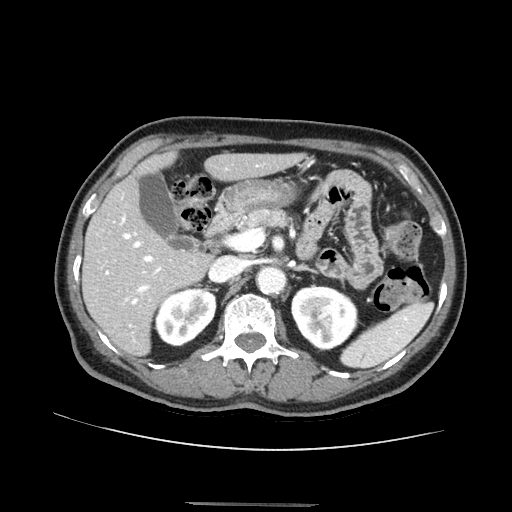
CT slice. Segmented structures:
* pancreatic tumor: 258,219,267,228
* pancreas: 242,210,293,230